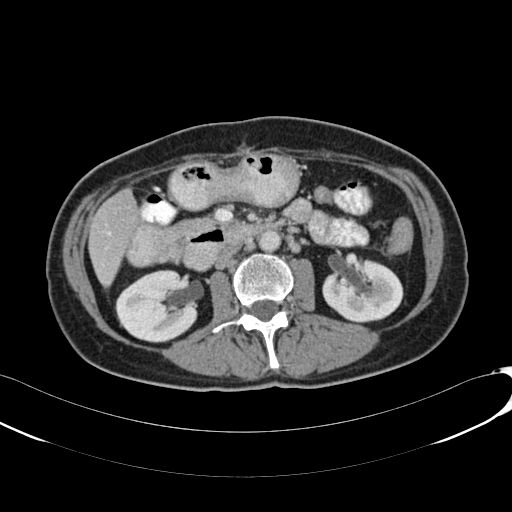
CT image, 512x512 px, Abdomen
<segmentation>
  <kidney>x1=117 y1=271 x2=195 y2=341, x1=323 y1=261 x2=401 y2=321</kidney>
  <liver>x1=89 y1=189 x2=137 y2=285</liver>
</segmentation>